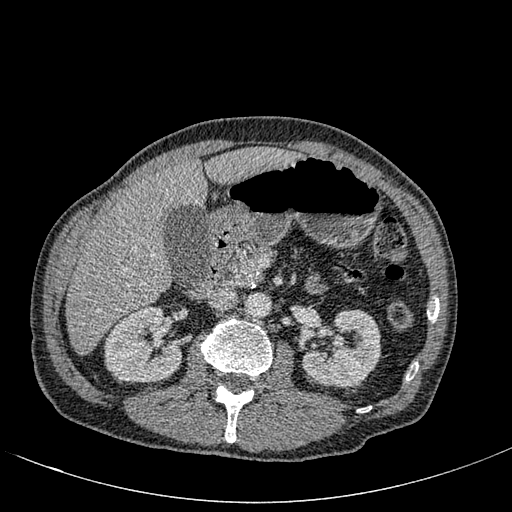 Abdomen | CT
2 kidney regions appear at box(104, 307, 181, 382); box(299, 308, 380, 386). 2 liver regions are located at box(204, 147, 296, 184); box(67, 160, 207, 354).